CT image; Abdomen; Slice 58 of 99 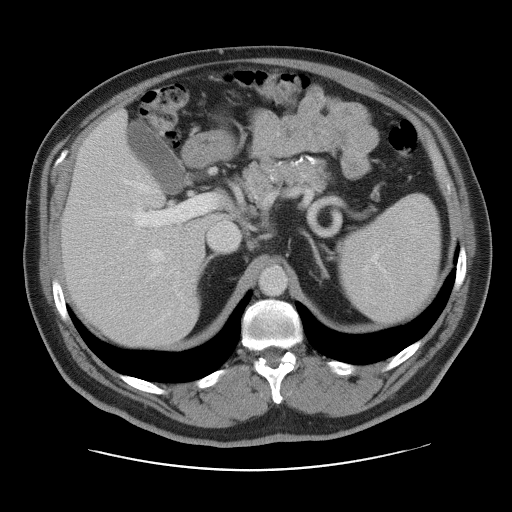

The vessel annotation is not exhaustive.
hepatic_vessel:
  - rect(208, 226, 238, 248)
  - rect(126, 194, 216, 230)
  - rect(119, 212, 120, 213)
  - rect(150, 249, 163, 261)
  - rect(176, 291, 177, 293)
  - rect(109, 213, 112, 213)
  - rect(124, 180, 157, 193)